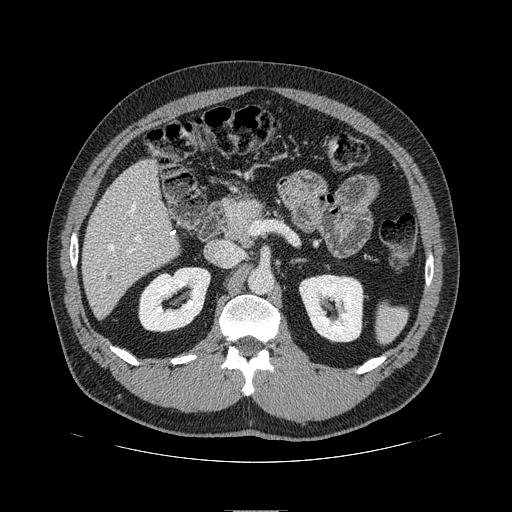
512x512; CT
Findings:
- pancreas: bbox(224, 200, 262, 243)